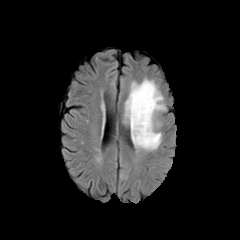
FLAIR MRI.
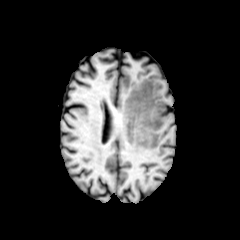
T1-weighted MRI.
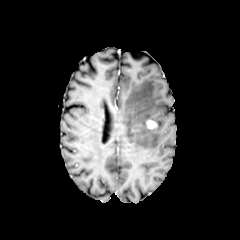
Post-contrast T1-weighted MRI.
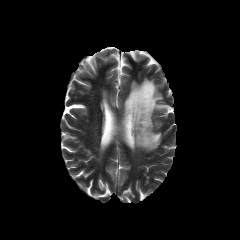
T2-weighted magnetic resonance of the same slice.
The enhancing tumor appears at <bbox>146, 119, 157, 128</bbox>. The edema is located at <bbox>124, 78, 166, 150</bbox>.